Slice index 64
FLAIR magnetic resonance.
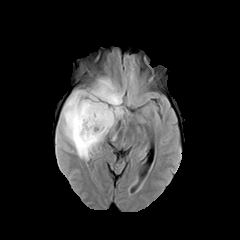
T1-weighted MR.
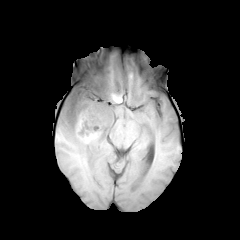
Post-contrast T1-weighted MR image.
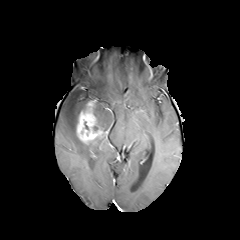
T2-weighted MR.
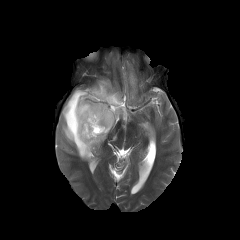
The enhancing tumor is at box(77, 100, 104, 144). The edema is located at box(55, 78, 124, 160).